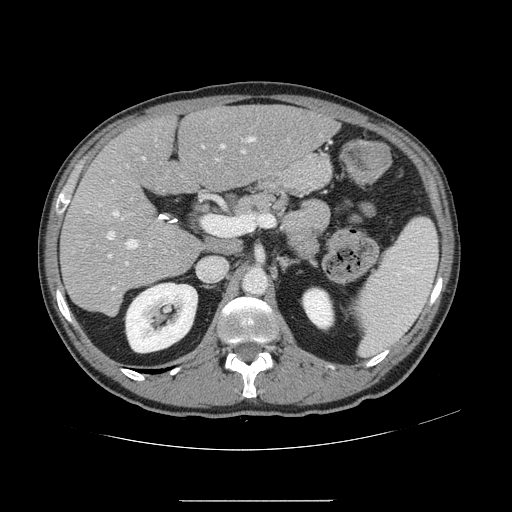 CT
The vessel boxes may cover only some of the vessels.
15 hepatic vessel regions are located at (142, 157, 144, 158), (125, 262, 127, 264), (126, 165, 127, 167), (247, 138, 255, 140), (220, 145, 223, 148), (242, 150, 244, 152), (113, 211, 118, 215), (112, 287, 114, 289), (149, 244, 150, 245), (121, 217, 124, 219), (107, 231, 113, 238), (131, 198, 132, 199), (126, 240, 136, 248), (109, 255, 111, 256), (111, 180, 113, 181).